CT scan slice; Slice 560/896; Image size 512x512

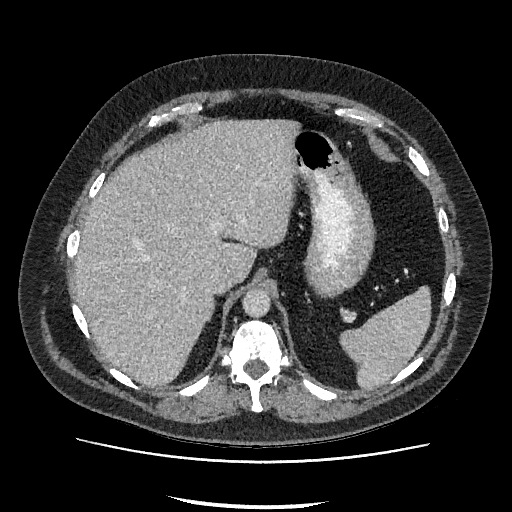

Liver: region(76, 120, 296, 385).